Slice 32 of 104; CT slice; Field of view 470 mm wide, 2.50 mm slice spacing 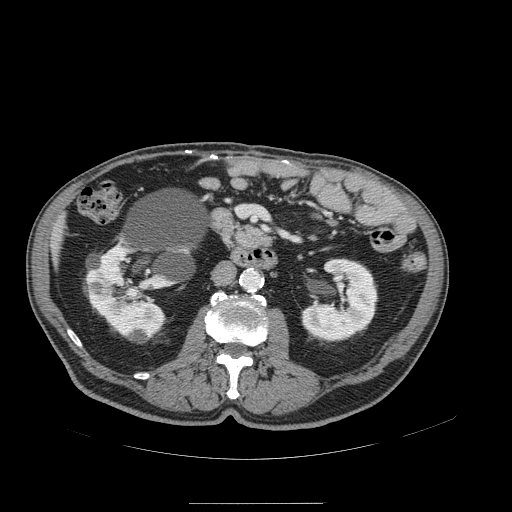

The pancreas lies within (232, 220, 278, 249).